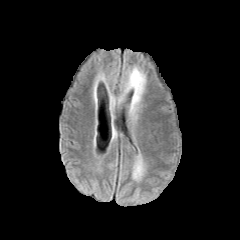
FLAIR MR image.
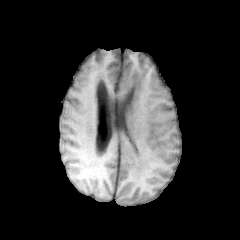
T1-weighted MRI.
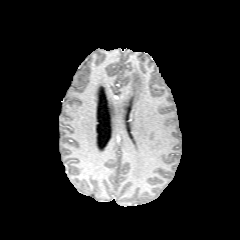
Post-contrast T1-weighted magnetic resonance.
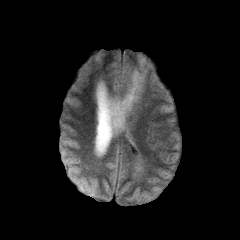
T2-weighted magnetic resonance.
Brain
Edema = rect(132, 154, 144, 179); rect(110, 67, 145, 119).